Head, Field of view 240x240 mm
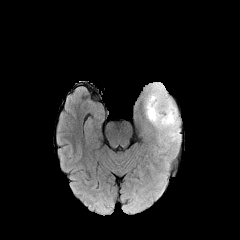
FLAIR MR.
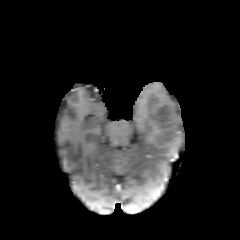
T1-weighted MR.
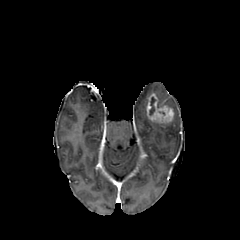
Same slice, post-contrast T1-weighted MR image.
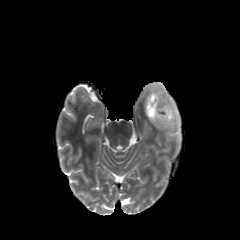
Same slice, T2-weighted MRI.
The enhancing tumor is at 146,93,174,123. The edema is at 144,82,181,146. The non-enhancing tumor core appears at 150,97,155,114.